Image width 344 mm | CT scan slice | Slice 15/466 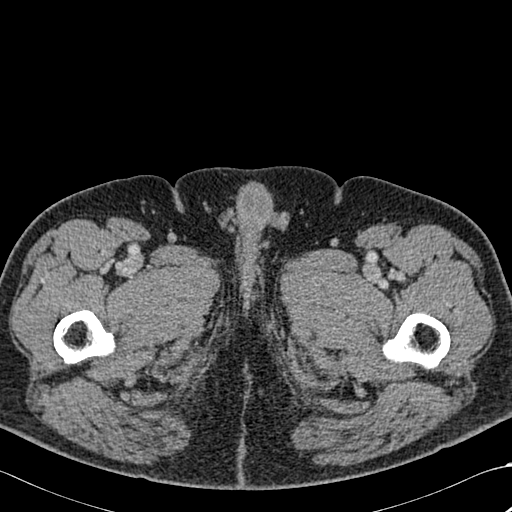

Segmented structures:
• bone: [x1=53, y1=310, x2=114, y2=363], [x1=383, y1=313, x2=449, y2=368]